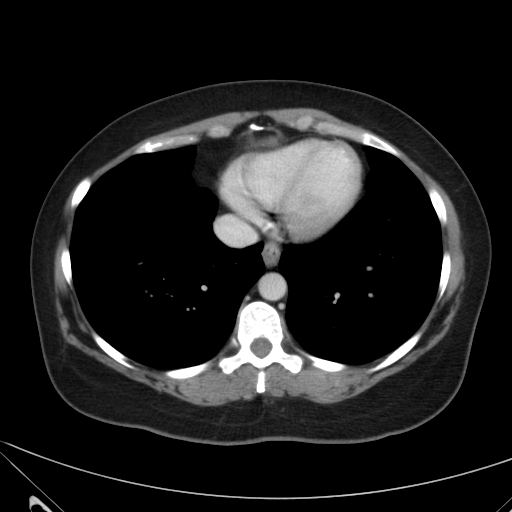

CT image
The liver is located at <box>241,170,249,177</box>.